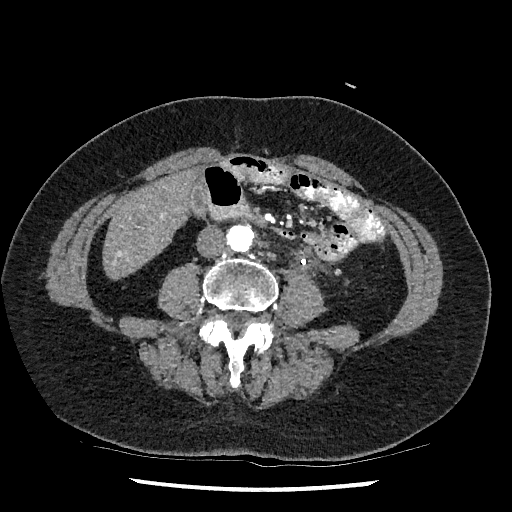

512x512; CT slice
Liver at l=102, t=169, r=197, b=278.